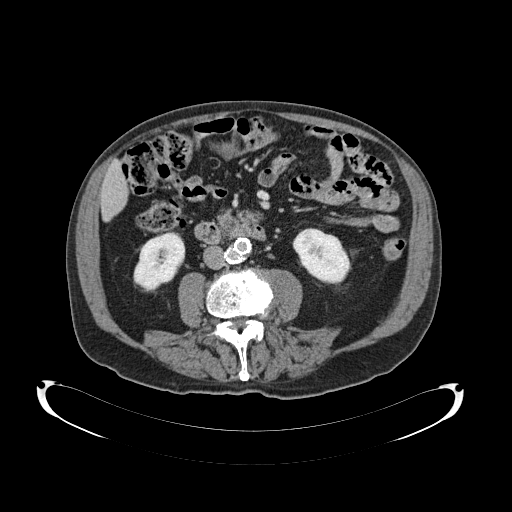

CT slice

The pancreas lies within region(217, 209, 234, 231).